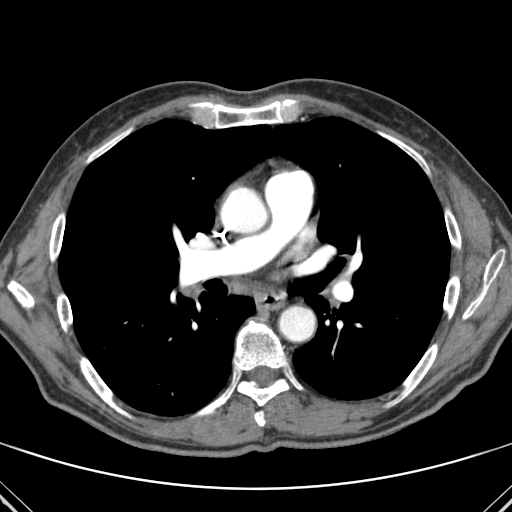

CT image
Bone: (left=401, top=344, right=437, bottom=397), (left=80, top=357, right=129, bottom=416), (left=254, top=411, right=265, bottom=426), (left=285, top=370, right=302, bottom=389), (left=57, top=294, right=72, bottom=331), (left=194, top=99, right=296, bottom=127), (left=379, top=132, right=425, bottom=164), (left=8, top=281, right=33, bottom=308), (left=87, top=130, right=129, bottom=162), (left=49, top=213, right=64, bottom=261), (left=194, top=320, right=288, bottom=416), (left=463, top=255, right=503, bottom=319), (left=445, top=209, right=461, bottom=248), (left=443, top=276, right=459, bottom=318).
Lung: (left=58, top=117, right=450, bottom=415).